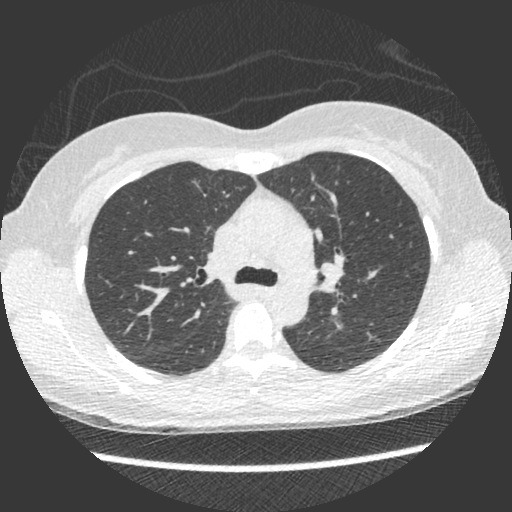
CT image | Chest
The lung tumor lies within (329,307,344,329).